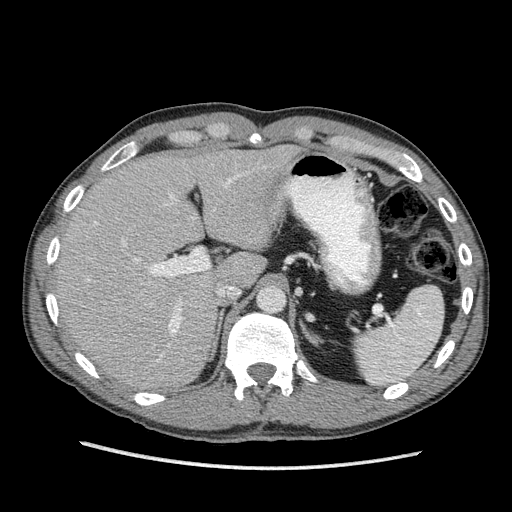
CT, 512x512
Segmented structures:
- liver: [52,144,305,393]